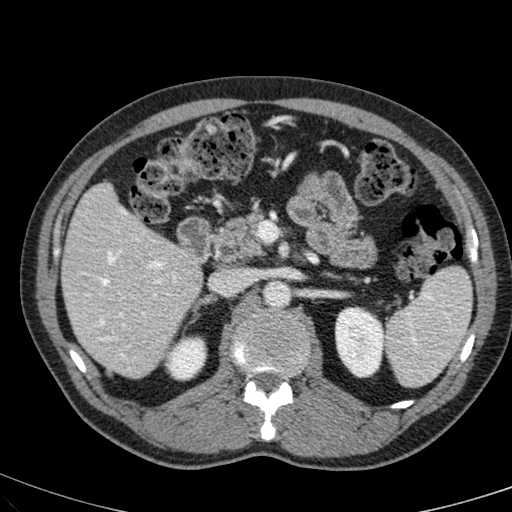
CT slice. Liver. 512x512 px.

The liver lies within [62,183,200,376]. 2 kidney regions are located at [336,308,382,375], [169,340,204,378].